Slice index 86, 240x240 px, Field of view 240 mm wide, 1.00 mm slice spacing, Head
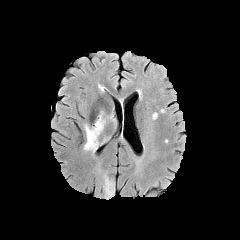
FLAIR MRI.
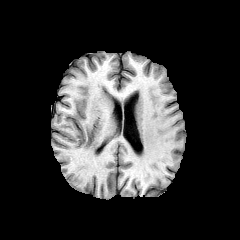
Same slice, T1-weighted MR image.
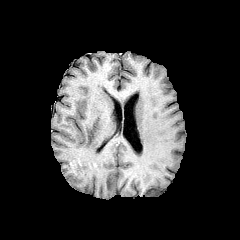
Post-contrast T1-weighted MR.
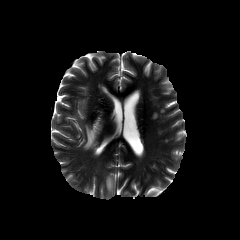
T2-weighted magnetic resonance of the same slice.
edema: 83:112:105:151